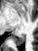 MRI, Medial temporal lobe

Segmented structures:
• posterior hippocampus: bbox(15, 35, 24, 45)